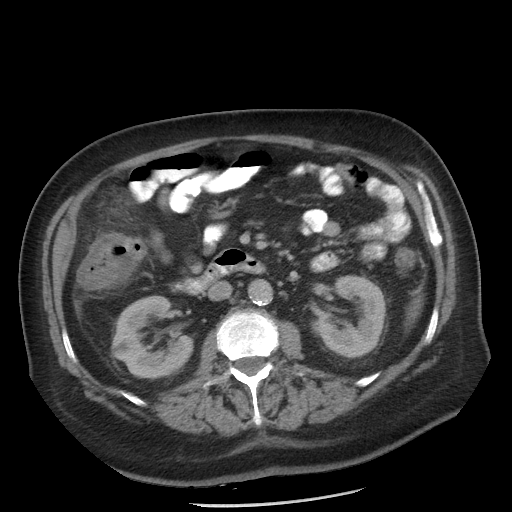

CT. 512x512 px.
The colon tumor appears at 76 234 147 290.